Image size 35x53. Slice 11/35. Hippocampus. MRI.
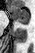 anterior hippocampus: bbox=[11, 6, 29, 23] | posterior hippocampus: bbox=[22, 24, 27, 25]